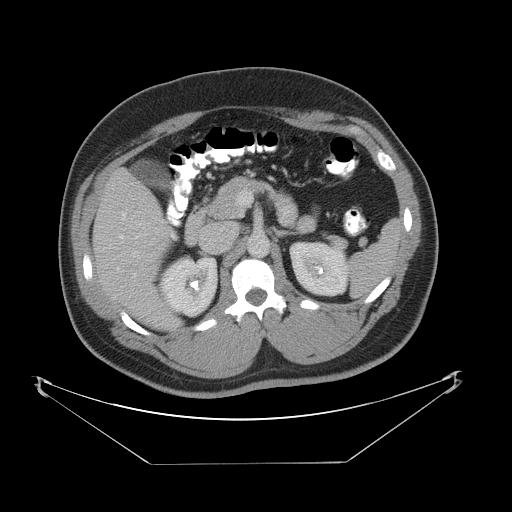 CT scan slice
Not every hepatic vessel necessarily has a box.
The hepatic vessel is located at bbox=[201, 227, 234, 251].